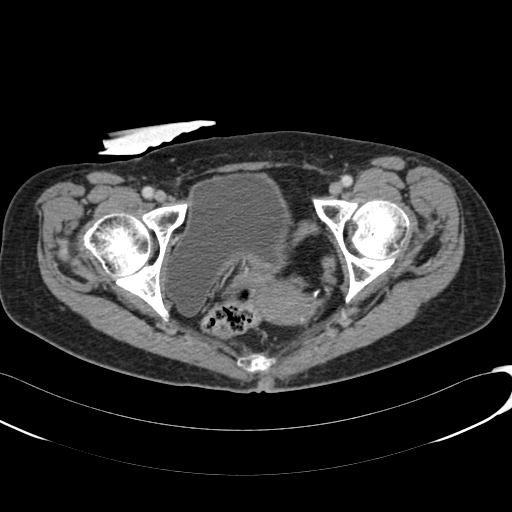 512x512 px, CT scan slice
Urinary bladder: 164:172:291:316.